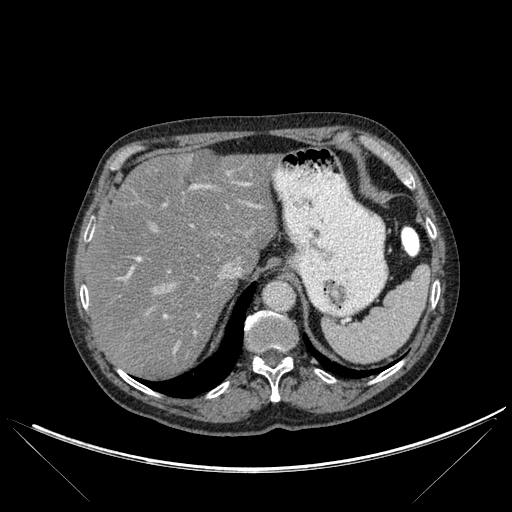

Image size 512x512, CT slice
Liver — 87:151:276:380.
Lung — 137:283:255:397, 303:335:390:377.
Hepatic lesion — 184:150:219:180.
Bone — 80:285:88:308, 372:361:402:382, 207:382:228:397, 118:370:155:395, 245:311:296:353, 426:219:436:237, 253:356:292:401, 84:229:93:240, 397:166:414:187, 431:281:439:306, 315:369:335:382.